FLAIR magnetic resonance.
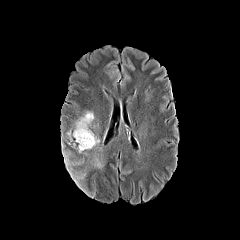
T1-weighted magnetic resonance.
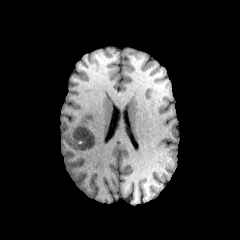
Post-contrast T1-weighted MR.
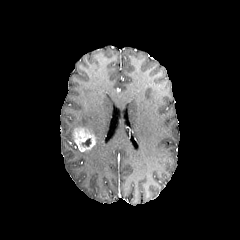
T2-weighted magnetic resonance.
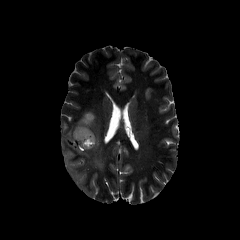
240x240
Findings:
- edema: 72:143:88:159, 62:151:85:185, 66:130:73:142, 91:131:103:168, 74:111:95:128
- enhancing tumor: 73:126:94:151